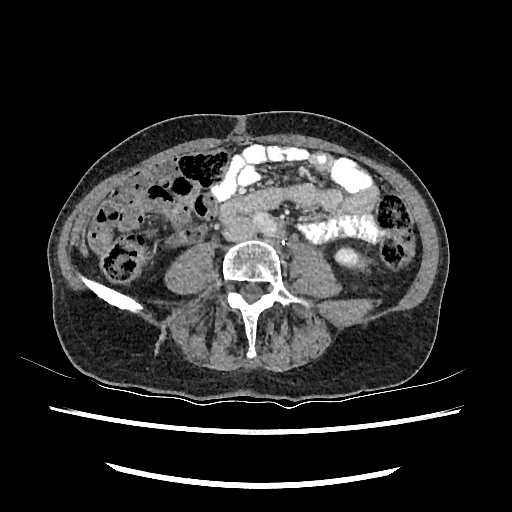

CT image. 512x512 px.
The kidney lies within box(338, 250, 356, 262).